MRI | Hippocampus

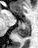 The posterior hippocampus is located at region(17, 21, 30, 37).